512x512 | Field of view 403 mm wide, 0.70 mm slice spacing | CT slice | Abdomen
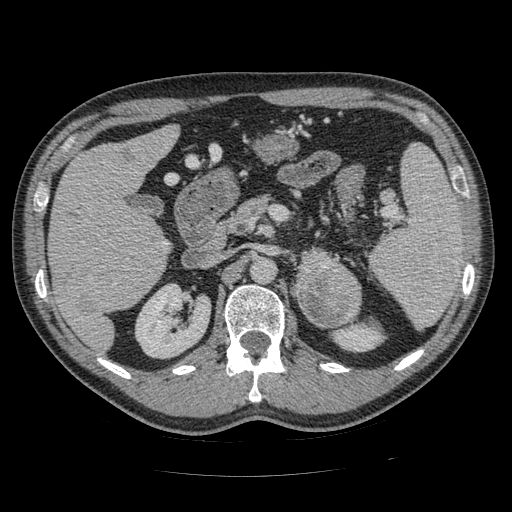
The pancreas is at (left=232, top=197, right=269, bottom=230). The pancreatic tumor lies within (left=297, top=249, right=361, bottom=327).